CT slice. Slice 502/771. Abdomen.

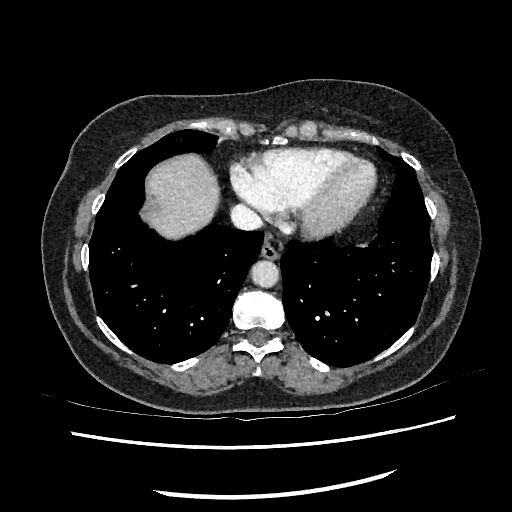
Segmented structures:
• liver: {"x1": 148, "y1": 155, "x2": 217, "y2": 239}